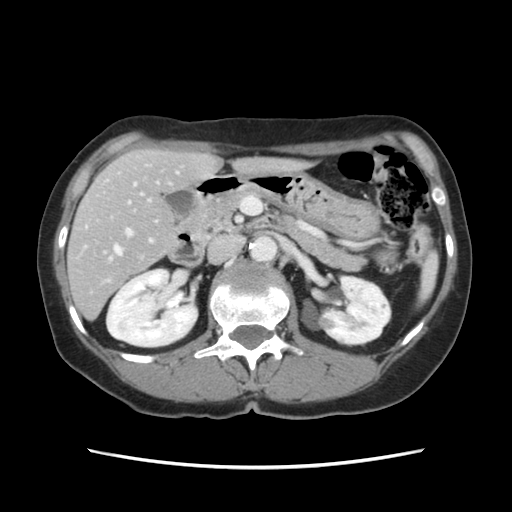
Abdomen, CT
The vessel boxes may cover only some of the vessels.
Hepatic vessel: bbox=[128, 202, 130, 203]; bbox=[134, 183, 136, 185]; bbox=[114, 246, 120, 254]; bbox=[126, 229, 131, 235]; bbox=[149, 240, 151, 242].